CT. Slice index 558.

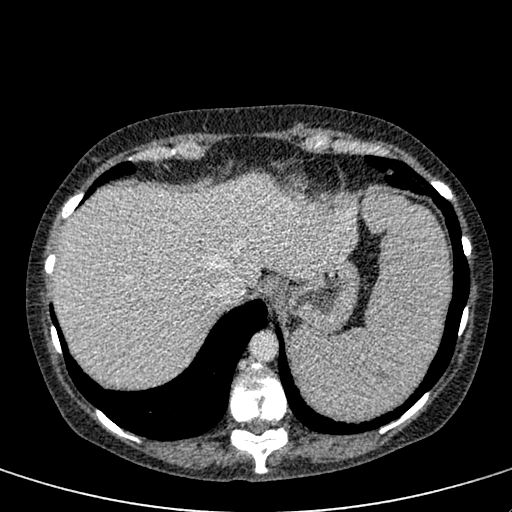
The liver is at <bbox>56, 174, 361, 388</bbox>.